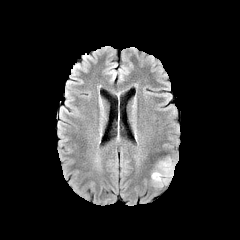
FLAIR magnetic resonance.
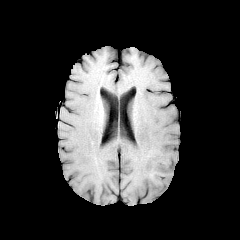
T1-weighted magnetic resonance.
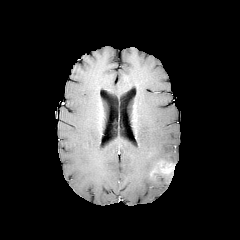
Post-contrast T1-weighted MR.
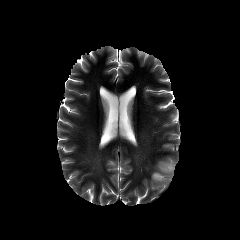
T2-weighted MRI.
The enhancing tumor is bounded by x1=160 y1=163 x2=174 y2=173. The edema is at x1=151 y1=156 x2=176 y2=187.